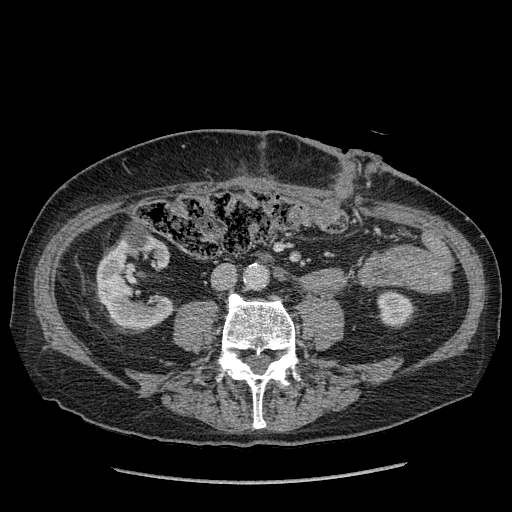

Computed tomography, Abdomen
{"kidney": ["box=[377, 291, 412, 326]", "box=[143, 239, 168, 267]", "box=[97, 241, 172, 328]"]}